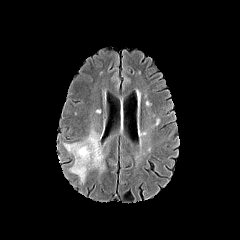
FLAIR magnetic resonance.
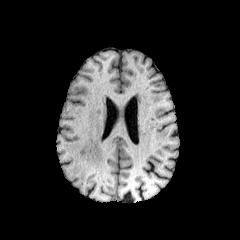
T1-weighted MR image.
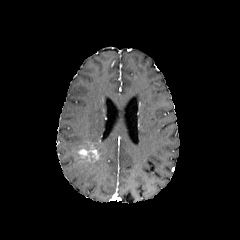
Post-contrast T1-weighted magnetic resonance.
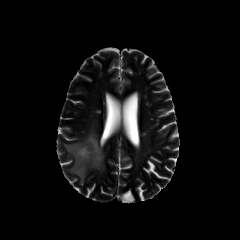
T2-weighted MRI.
Brain.
{
  "enhancing_tumor": [
    "(78,144,99,161)"
  ],
  "edema": [
    "(63,129,104,182)"
  ]
}